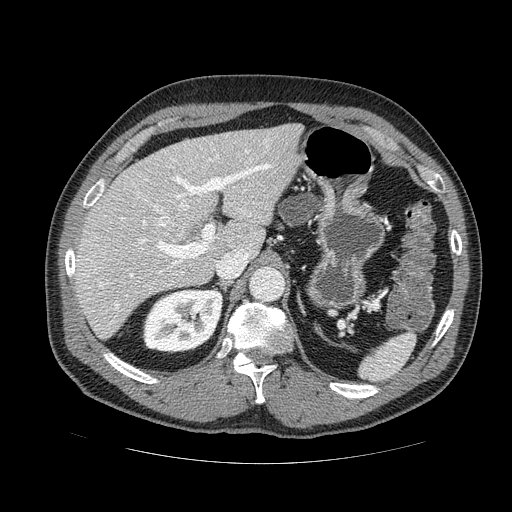 Computed tomography
Segmented structures:
• pancreatic tumor: (279,193,320,225)
• pancreas: (275,191,313,229)